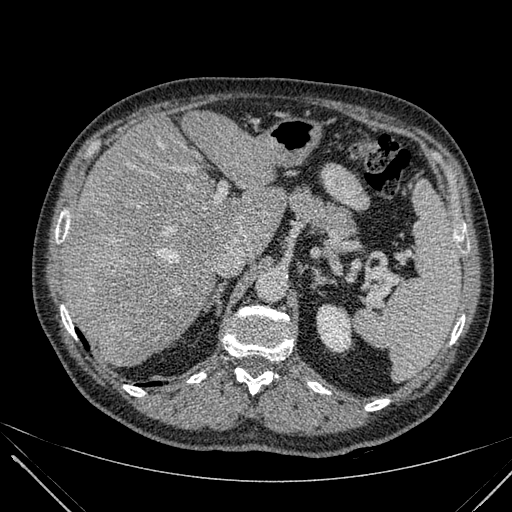 Computed tomography | Image size 512x512
The liver lies within 61, 111, 287, 366. The kidney is located at 317, 305, 350, 351.